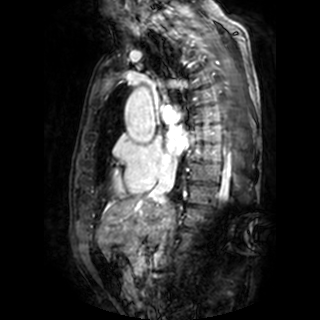

320x320 px, MRI, Cardiac
Left atrium: bounding box [x1=166, y1=129, x2=190, y2=154].